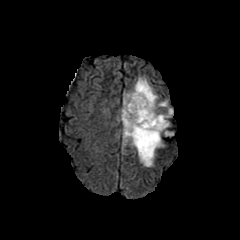
FLAIR MR image.
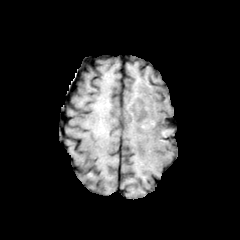
Same slice, T1-weighted MRI.
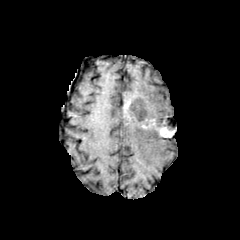
Same slice, post-contrast T1-weighted magnetic resonance.
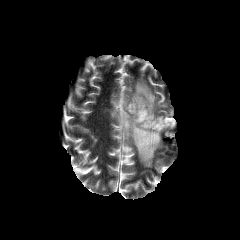
T2-weighted magnetic resonance.
2 edema regions are located at (left=123, top=78, right=173, bottom=133), (left=120, top=108, right=163, bottom=166). The non-enhancing tumor core is located at (left=123, top=96, right=163, bottom=129). 2 enhancing tumor regions are located at (left=123, top=100, right=130, bottom=115), (left=155, top=120, right=171, bottom=135).